CT; Liver
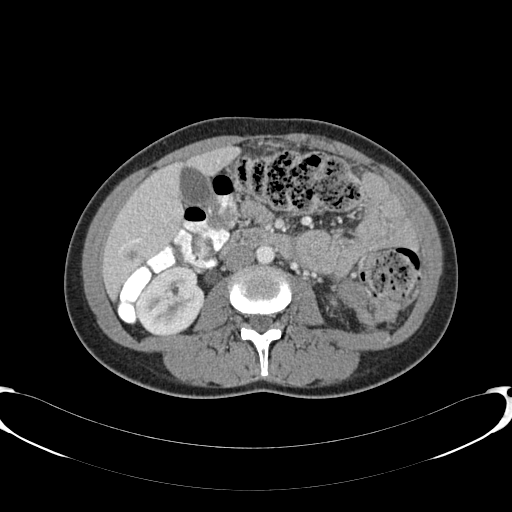 liver: [102,146,239,299] | kidney: [136,268,203,334] | hepatic lesion: [127,251,136,257]